Slice index 78, 240x240 px
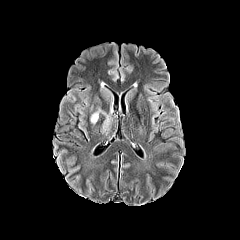
FLAIR magnetic resonance.
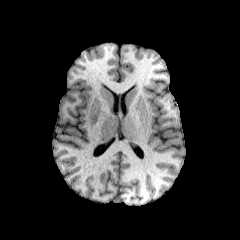
Same slice, T1-weighted MR.
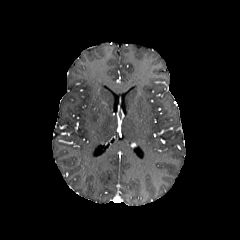
Same slice, post-contrast T1-weighted magnetic resonance.
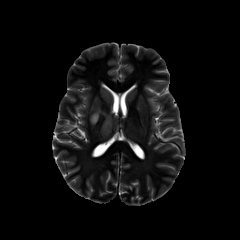
T2-weighted MR image of the same slice.
The edema is located at [x1=90, y1=104, x2=113, y2=135].